MRI slice | Field of view 34 mm wide, 1.00 mm slice spacing 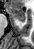 Anterior hippocampus at box(11, 8, 25, 21).